Computed tomography; Image size 512x512; Field of view 344x344 mm; Slice index 74
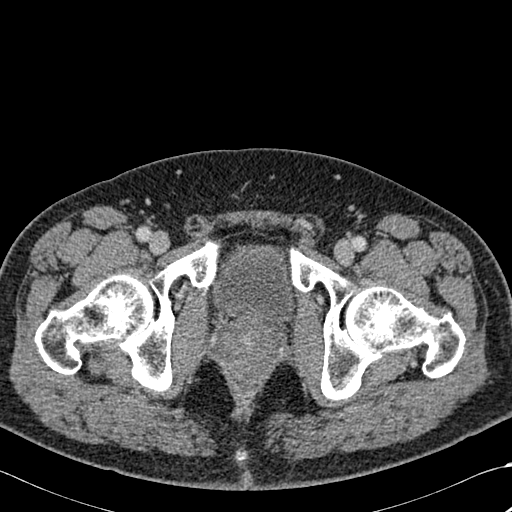 bone: x1=35, y1=242, x2=218, y2=391; x1=290, y1=249, x2=465, y2=400